Computed tomography. Slice 150/165. Liver.

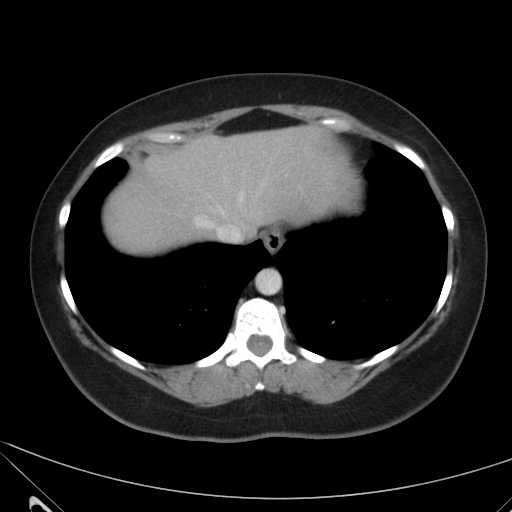
liver: (107,125,346,250)